Slice index 29 | CT | Image size 512x512

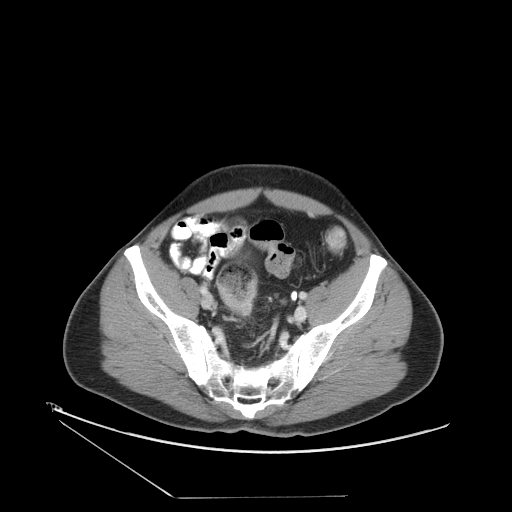
The colon tumor is bounded by (x1=217, y1=278, x2=256, y2=315).